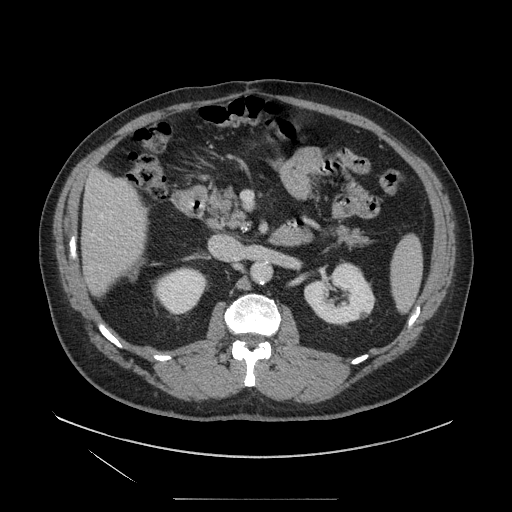

CT slice. 512x512.

2 pancreas regions are located at {"x1": 325, "y1": 225, "x2": 373, "y2": 250}, {"x1": 204, "y1": 185, "x2": 251, "y2": 233}.